Head
FLAIR MR image.
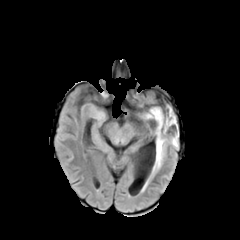
T1-weighted MR.
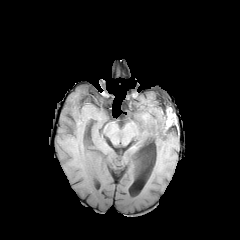
Post-contrast T1-weighted magnetic resonance.
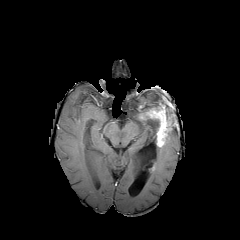
T2-weighted magnetic resonance.
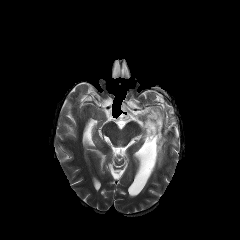
Edema: bounding box [x1=142, y1=114, x2=155, y2=129], [x1=150, y1=126, x2=178, y2=177].
Non-enhancing tumor core: bounding box [x1=147, y1=104, x2=177, y2=129], [x1=150, y1=120, x2=159, y2=139].
Enhancing tumor: bounding box [x1=147, y1=107, x2=175, y2=147].